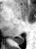
Magnetic resonance | Hippocampus
The posterior hippocampus is bounded by x1=13, y1=36, x2=23, y2=43.